512x512 px | CT image

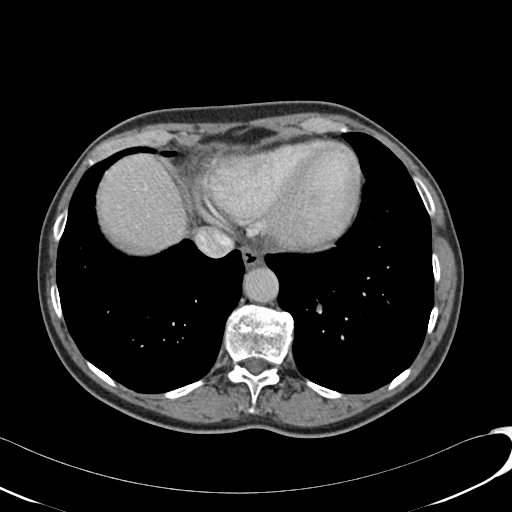
Segmented structures:
• liver: [x1=99, y1=156, x2=186, y2=250]